Field of view 240 mm wide, 1.00 mm slice spacing
FLAIR MR.
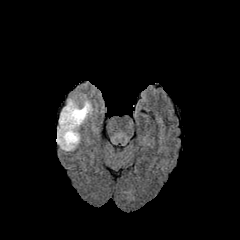
T1-weighted MR image.
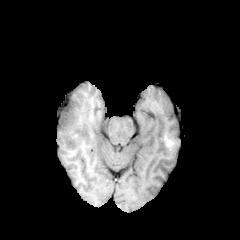
Post-contrast T1-weighted MR.
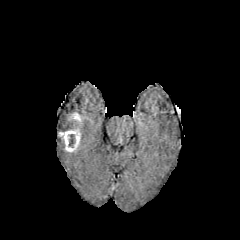
T2-weighted magnetic resonance.
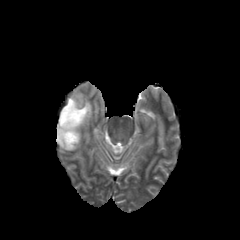
2 non-enhancing tumor core regions are located at left=68, top=134, right=75, bottom=147; left=59, top=99, right=82, bottom=130. 2 edema regions are located at left=56, top=121, right=66, bottom=150; left=67, top=93, right=93, bottom=128. 2 enhancing tumor regions appear at left=67, top=113, right=82, bottom=126; left=59, top=128, right=80, bottom=151.